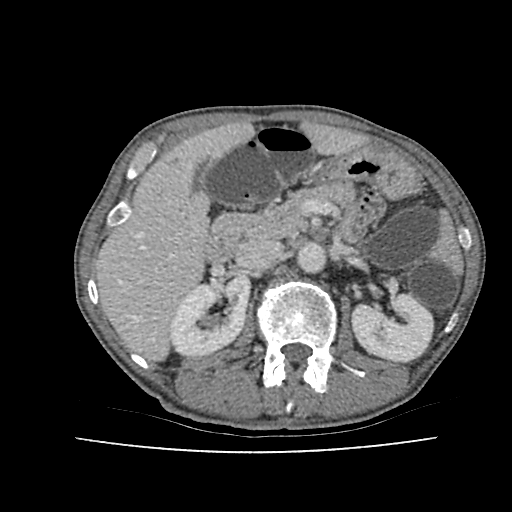 CT image
<segmentation>
  <liver>(97,125,251,357), (304,125,361,151)</liver>
  <kidney>(170,276,249,354), (352,295,432,360)</kidney>
</segmentation>